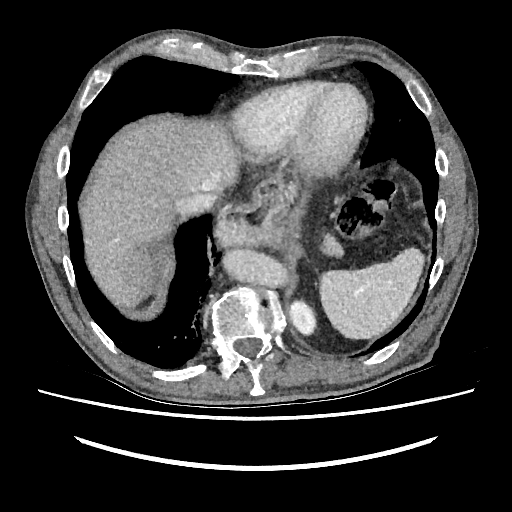

CT slice
The focal liver lesion appears at x1=123 y1=233 x2=169 y2=294. The liver lies within x1=81 y1=119 x2=241 y2=307. The kidney appears at x1=290 y1=302 x2=314 y2=333.